CT slice
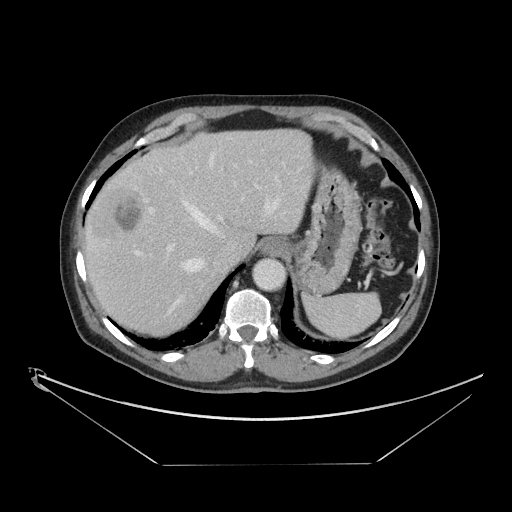

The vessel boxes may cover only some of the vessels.
The liver tumor appears at box=[90, 187, 147, 241]. 14 hepatic vessel regions are located at box=[184, 259, 204, 271]; box=[188, 206, 217, 232]; box=[256, 186, 259, 187]; box=[209, 156, 212, 166]; box=[218, 216, 222, 220]; box=[169, 296, 182, 311]; box=[167, 245, 172, 250]; box=[144, 198, 148, 201]; box=[182, 200, 187, 205]; box=[149, 208, 153, 212]; box=[135, 251, 140, 254]; box=[275, 176, 276, 178]; box=[190, 172, 192, 174]; box=[265, 201, 277, 212].